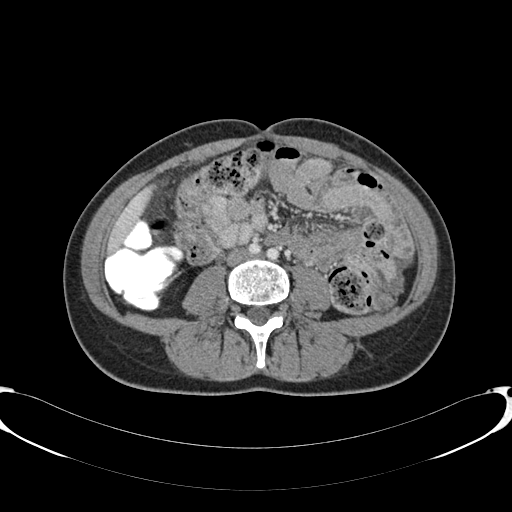 CT scan slice | 512x512 px

Liver = box(108, 189, 151, 252).